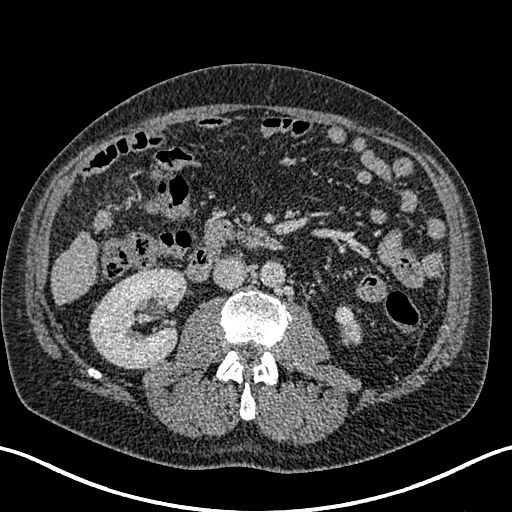 CT image
Annotated regions:
* liver: bbox(93, 208, 112, 233); bbox(53, 230, 97, 305)
* kidney: bbox(336, 308, 359, 340); bbox(90, 269, 184, 368)